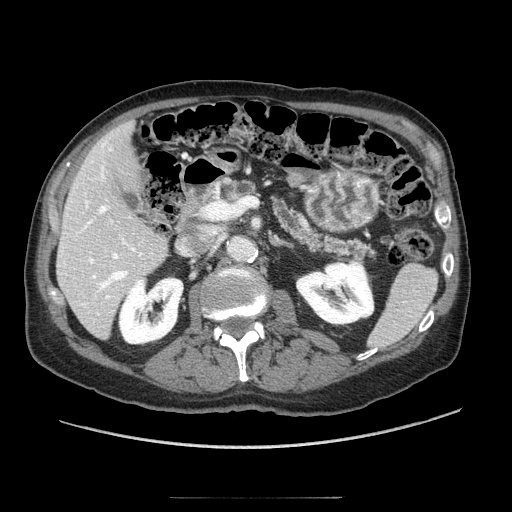 CT scan slice
2 pancreas regions are bounded by x1=227 y1=181 x2=253 y2=199, x1=273 y1=198 x2=375 y2=260.